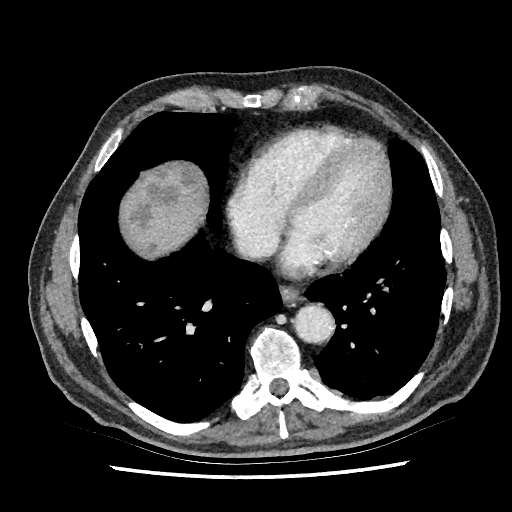

CT scan slice | Image size 512x512
<segmentation>
  <liver>box=[127, 164, 205, 253]</liver>
  <liver_lesion>box=[128, 183, 179, 229]; box=[147, 241, 156, 251]; box=[155, 166, 170, 179]; box=[181, 167, 197, 184]</liver_lesion>
</segmentation>